Slice 35 of 95 | Field of view 480 mm wide, 2.50 mm slice spacing | Abdomen | CT scan slice

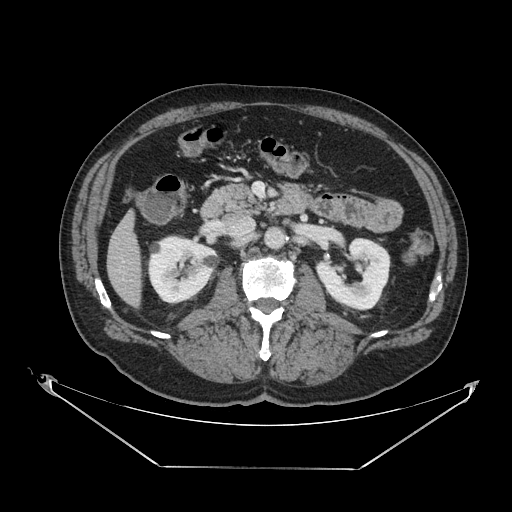 pancreas:
  - x1=212, y1=182, x2=264, y2=216